CT slice | Field of view 387 mm wide, 0.80 mm slice spacing | 512x512 | Liver

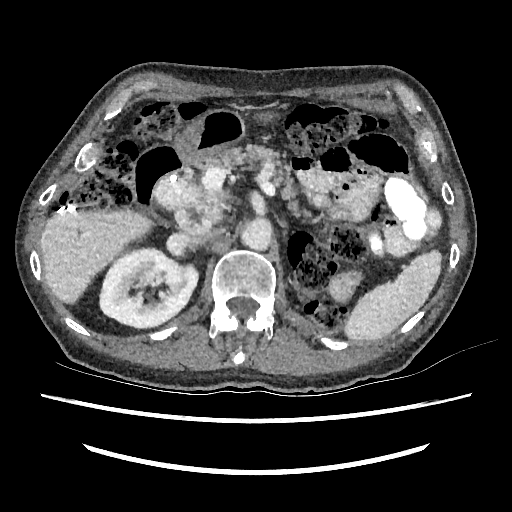 kidney: x1=100, y1=249, x2=197, y2=327 | liver: x1=41, y1=210, x2=149, y2=303